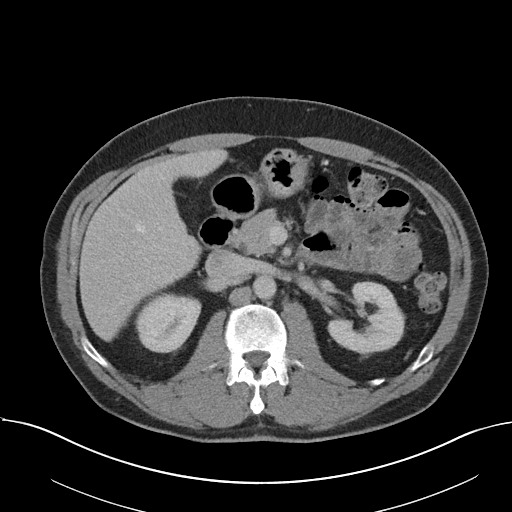
CT scan slice; Image size 512x512
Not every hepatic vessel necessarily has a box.
Hepatic vessel — box=[166, 272, 175, 280]; box=[158, 282, 164, 284]; box=[120, 300, 122, 303]; box=[136, 283, 139, 290]; box=[136, 225, 144, 231].